Computed tomography | Abdomen | 512x512 px 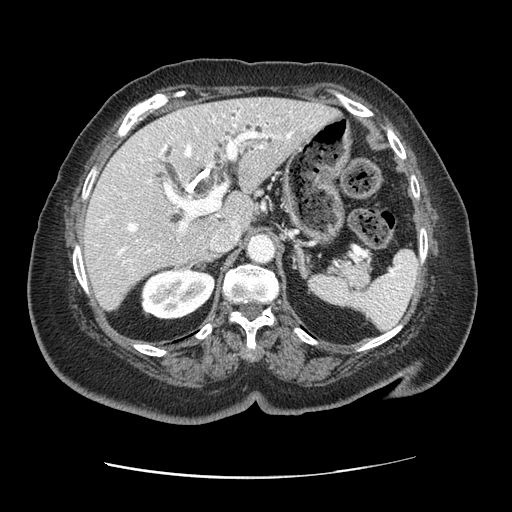

Pancreas: bounding box rect(330, 254, 372, 290).